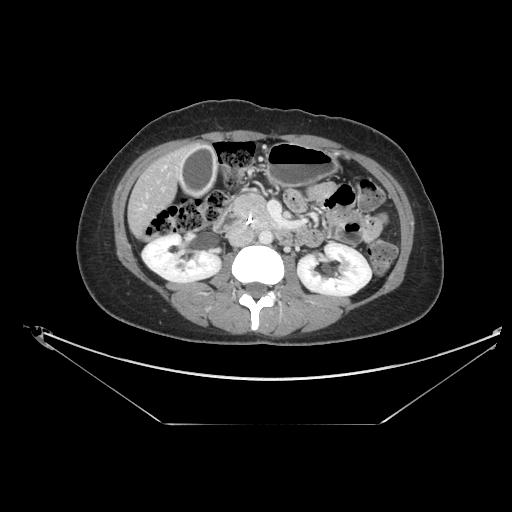
CT scan slice
<segmentation>
  <pancreas><bbox>233, 194, 275, 229</bbox></pancreas>
  <pancreatic_tumor><bbox>253, 201, 262, 211</bbox></pancreatic_tumor>
</segmentation>